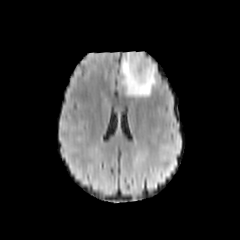
FLAIR MR image.
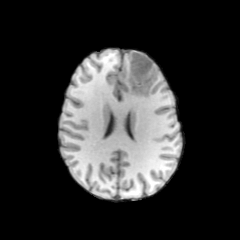
T1-weighted magnetic resonance of the same slice.
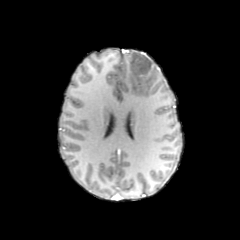
Post-contrast T1-weighted MR.
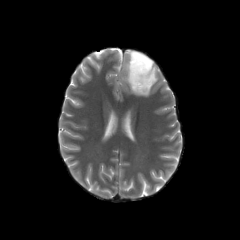
T2-weighted MRI.
Brain, Image size 240x240
<segmentation>
  <edema><box>149,59,157,79</box>, <box>121,51,146,96</box></edema>
  <non-enhancing_tumor_core><box>130,53,155,95</box></non-enhancing_tumor_core>
</segmentation>